FLAIR MR image.
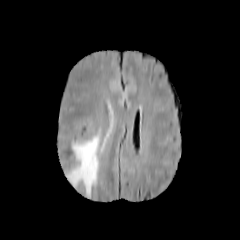
T1-weighted MRI.
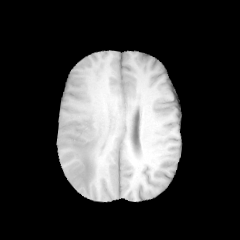
Post-contrast T1-weighted MRI.
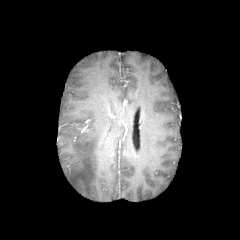
T2-weighted MR image.
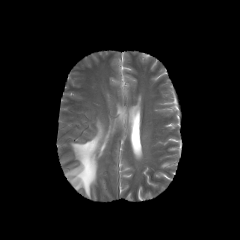
Head
Edema: bbox=[66, 121, 104, 197].